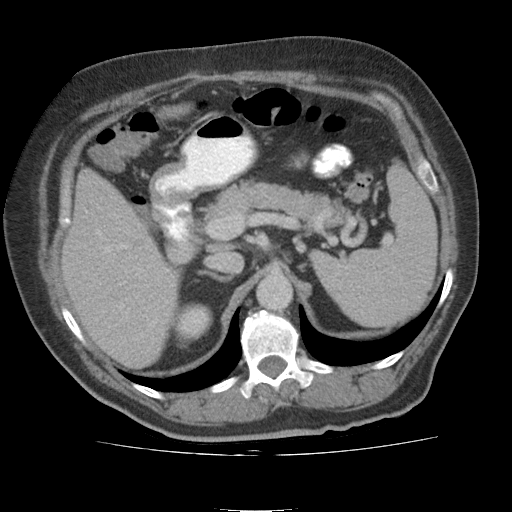

Image size 512x512; Abdomen; Computed tomography
Kidney — x1=181, y1=309, x2=206, y2=332.
Liver — x1=163, y1=108, x2=176, y2=117; x1=65, y1=176, x2=178, y2=364.